FLAIR MR.
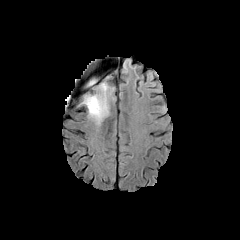
T1-weighted MR image.
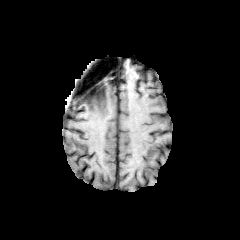
Post-contrast T1-weighted MRI.
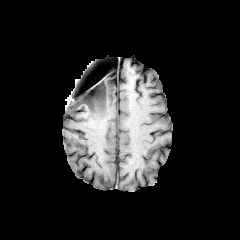
T2-weighted magnetic resonance.
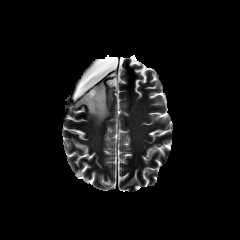
Annotated regions:
- non-enhancing tumor core: (84, 83, 103, 103)
- edema: (81, 80, 114, 124)